FLAIR magnetic resonance.
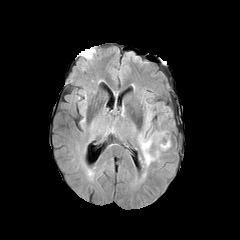
T1-weighted MR.
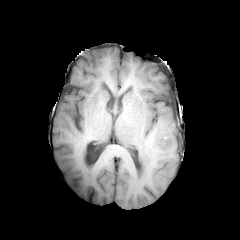
Post-contrast T1-weighted MR.
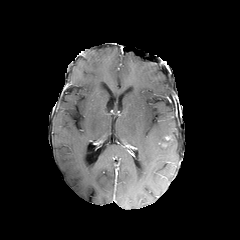
T2-weighted MRI.
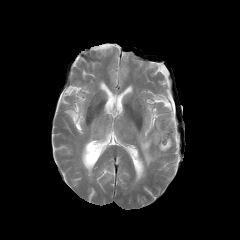
Image size 240x240
edema: (137, 131, 171, 167), (144, 104, 153, 132)